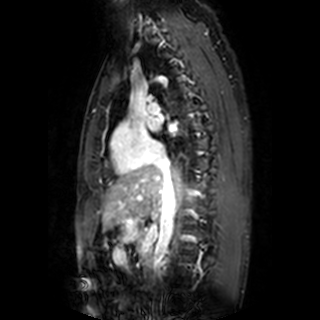

Heart, MR image
left atrium: {"x1": 169, "y1": 123, "x2": 176, "y2": 132}, {"x1": 146, "y1": 116, "x2": 160, "y2": 131}